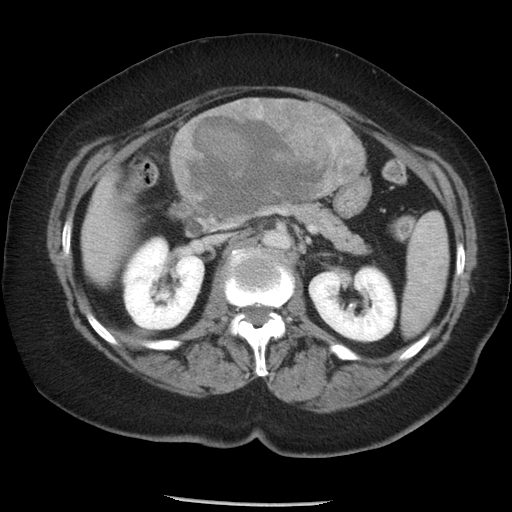

CT scan slice; Abdomen

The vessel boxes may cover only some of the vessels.
<segmentation>
  <liver_tumor>[x1=189, y1=99, x2=365, y2=216]</liver_tumor>
</segmentation>